Field of view 360 mm wide, 2.50 mm slice spacing. CT. Slice index 49.

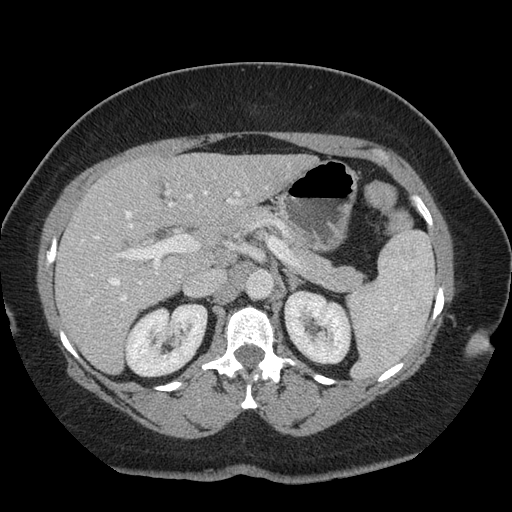

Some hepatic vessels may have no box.
15 hepatic vessel regions are bounded by [x1=227, y1=199, x2=237, y2=203], [x1=167, y1=191, x2=170, y2=193], [x1=126, y1=212, x2=131, y2=217], [x1=113, y1=234, x2=197, y2=264], [x1=121, y1=296, x2=126, y2=300], [x1=110, y1=279, x2=119, y2=285], [x1=129, y1=224, x2=132, y2=227], [x1=236, y1=192, x2=239, y2=196], [x1=156, y1=272, x2=157, y2=274], [x1=188, y1=195, x2=191, y2=197], [x1=170, y1=203, x2=173, y2=206], [x1=204, y1=192, x2=206, y2=194], [x1=87, y1=299, x2=92, y2=304], [x1=139, y1=281, x2=141, y2=284], [x1=95, y1=236, x2=98, y2=239].